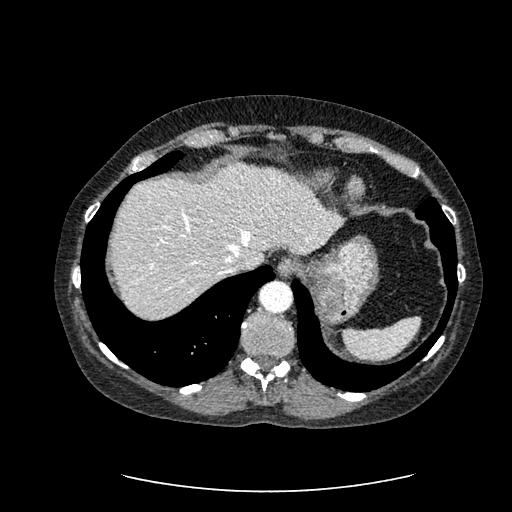

CT slice.
Annotated regions:
• liver: (113,164,345,320)